Lung. CT slice. 512x512. 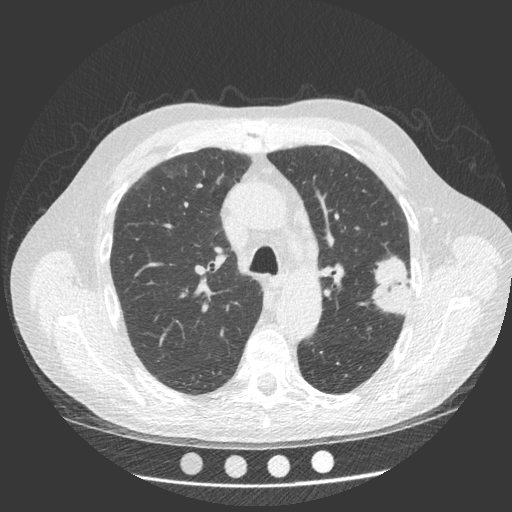

Segmented structures:
• lung tumor: <bbox>371, 254, 410, 316</bbox>